Slice 131 of 671; CT scan slice; Lower abdomen; 512x512

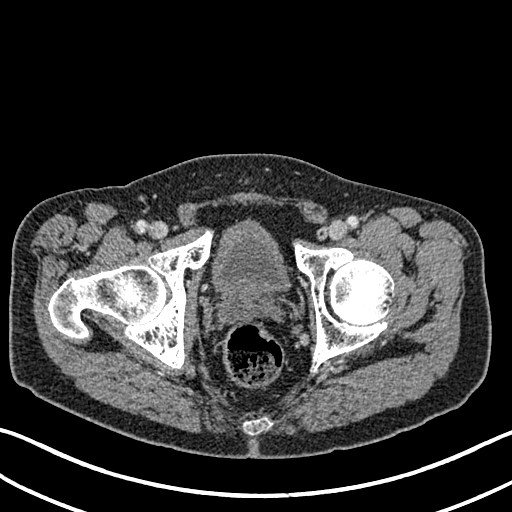 Urinary bladder = x1=212, y1=228, x2=289, y2=302.